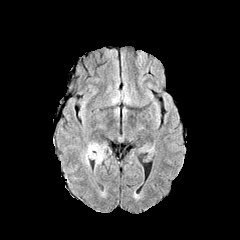
FLAIR MR image.
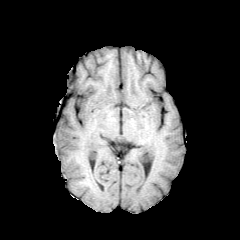
T1-weighted MR of the same slice.
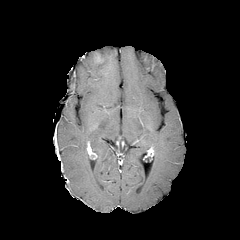
Same slice, post-contrast T1-weighted MRI.
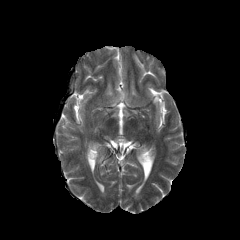
T2-weighted MR image.
Head
{"edema": ["left=90, top=141, right=109, bottom=168", "left=80, top=148, right=90, bottom=169"]}